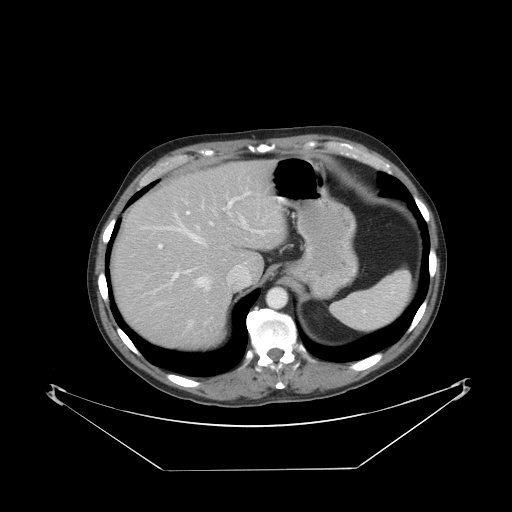

CT slice; 512x512 px

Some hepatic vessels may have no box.
Largest 15 of 17 hepatic vessel regions: bounding box (x1=182, y1=199, x2=187, y2=203), (x1=223, y1=189, x2=250, y2=209), (x1=158, y1=244, x2=162, y2=248), (x1=194, y1=276, x2=211, y2=289), (x1=201, y1=200, x2=204, y2=208), (x1=187, y1=320, x2=192, y2=329), (x1=170, y1=267, x2=197, y2=283), (x1=153, y1=211, x2=206, y2=247), (x1=229, y1=212, x2=231, y2=215), (x1=186, y1=211, x2=189, y2=214), (x1=239, y1=215, x2=247, y2=228), (x1=209, y1=222, x2=213, y2=224), (x1=215, y1=212, x2=217, y2=217), (x1=150, y1=284, x2=167, y2=293), (x1=251, y1=229, x2=279, y2=235).